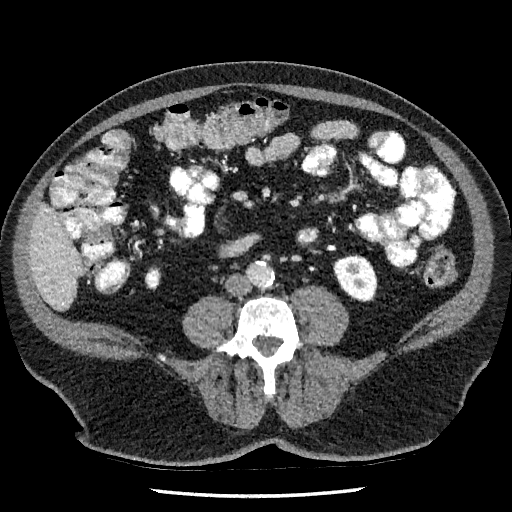 Computed tomography. 512x512 px. 2 kidney regions are bounded by rect(146, 270, 158, 286); rect(334, 257, 375, 300). The liver is located at rect(29, 203, 81, 310).